Chest; CT image
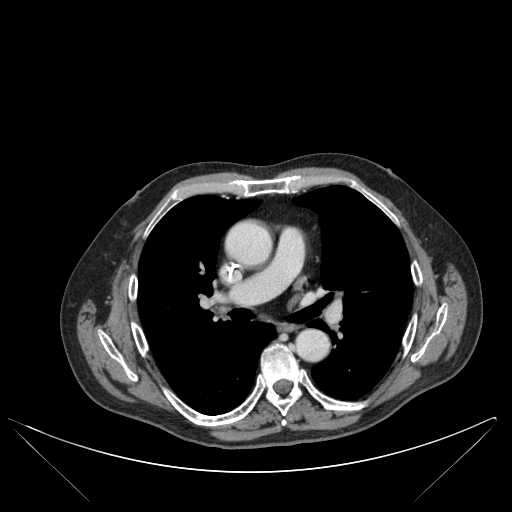

lung: x1=138, y1=195, x2=274, y2=414; x1=287, y1=185, x2=411, y2=398 | bone: x1=364, y1=191, x2=395, y2=219; x1=131, y1=323, x2=147, y2=355; x1=233, y1=176, x2=296, y2=196; x1=411, y1=261, x2=422, y2=284; x1=403, y1=315, x2=416, y2=354; x1=154, y1=206, x2=164, y2=221; x1=99, y1=331, x2=137, y2=380; x1=411, y1=305, x2=447, y2=361; x1=129, y1=275, x2=137, y2=299; x1=164, y1=344, x2=364, y2=425